CT image; Field of view 351x351 mm 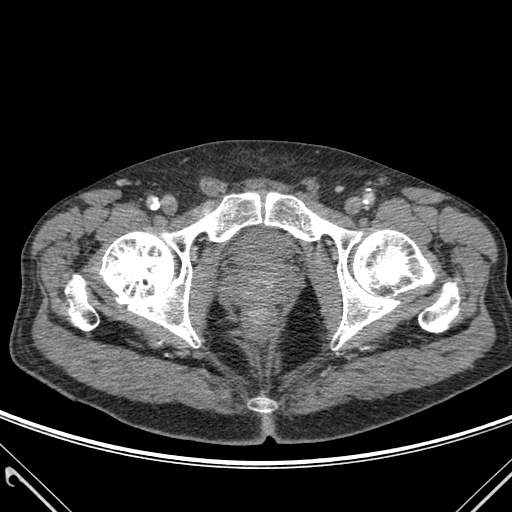

Bone: (x1=65, y1=275, x2=98, y2=330), (x1=256, y1=398, x2=270, y2=412), (x1=100, y1=193, x2=434, y2=349), (x1=418, y1=282, x2=459, y2=332).